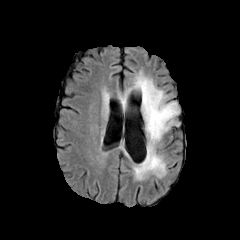
FLAIR MRI.
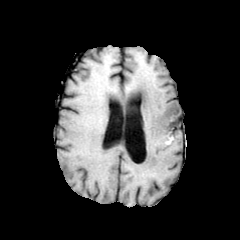
T1-weighted MRI of the same slice.
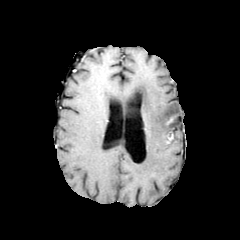
Same slice, post-contrast T1-weighted magnetic resonance.
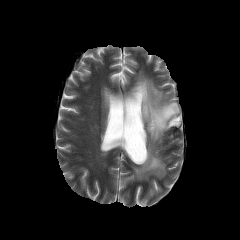
T2-weighted MR.
240x240
• edema: [x1=118, y1=72, x2=179, y2=180], [x1=104, y1=94, x2=110, y2=106]